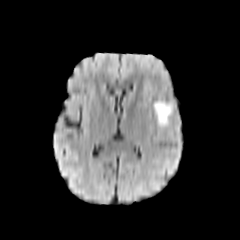
FLAIR MR image.
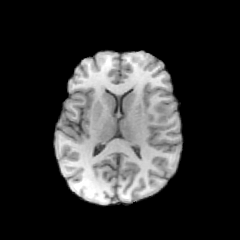
T1-weighted magnetic resonance of the same slice.
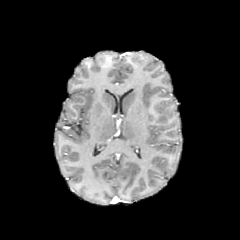
Post-contrast T1-weighted MR.
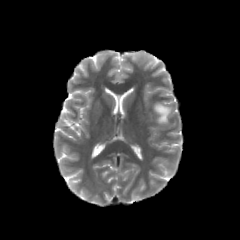
T2-weighted MR of the same slice.
240x240
{"non-enhancing_tumor_core": ["l=156, t=102, r=174, b=123"]}